CT slice; Abdomen
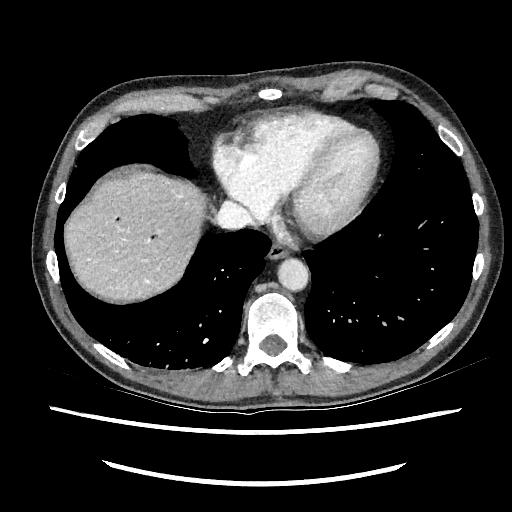
liver:
  - bbox(66, 172, 205, 299)